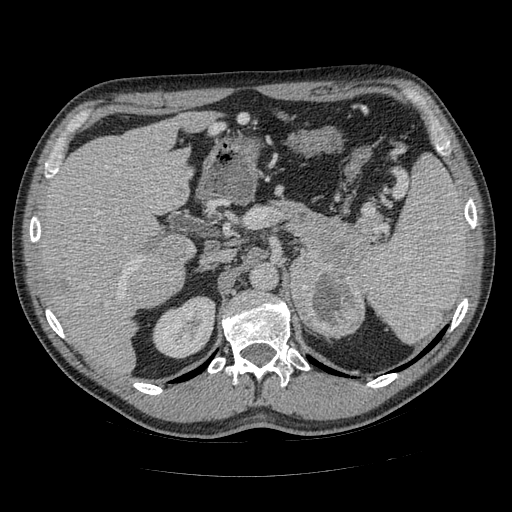 CT

- pancreas: (x1=279, y1=202, x2=373, y2=283)
- pancreatic tumor: (x1=290, y1=257, x2=364, y2=337)